CT.
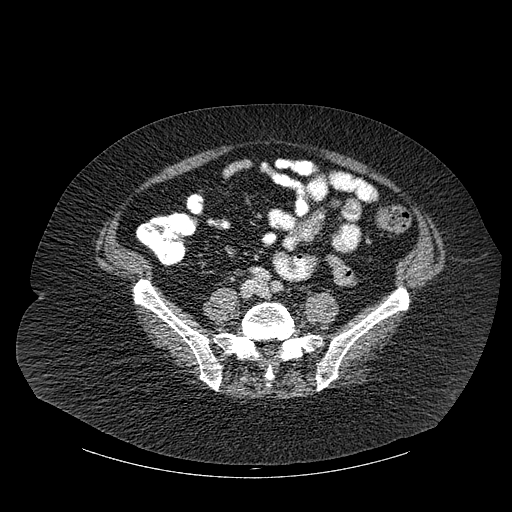
bone: (x1=213, y1=302, x2=321, y2=363), (x1=265, y1=364, x2=273, y2=379), (x1=134, y1=279, x2=221, y2=390), (x1=316, y1=287, x2=408, y2=390)